FLAIR MR.
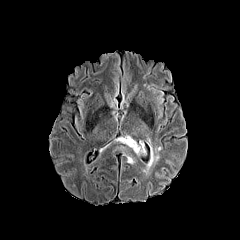
T1-weighted magnetic resonance.
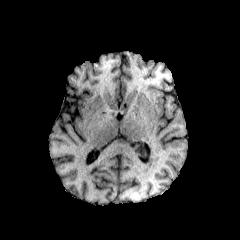
Post-contrast T1-weighted MRI.
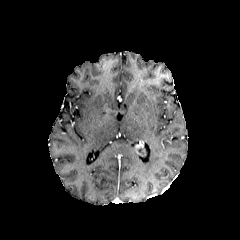
T2-weighted magnetic resonance.
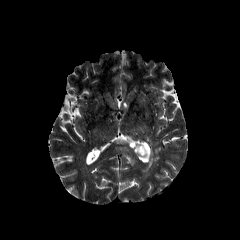
Image size 240x240; Head
Non-enhancing tumor core: bounding box bbox(137, 144, 149, 158).
Edema: bounding box bbox(123, 152, 134, 164); bbox(142, 139, 161, 174).
Enhancing tumor: bounding box bbox(134, 140, 145, 155).